Image width 370 mm; CT slice
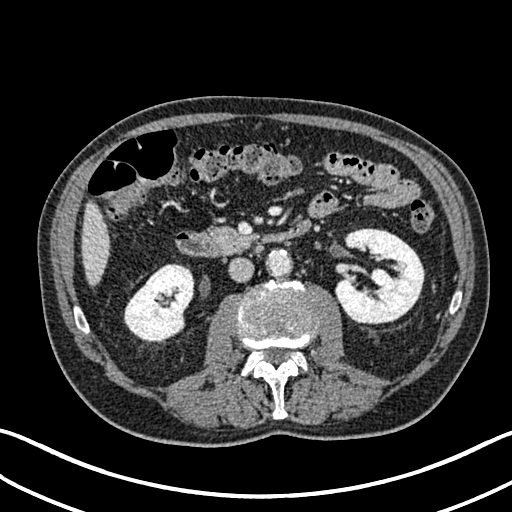
{
  "liver": [
    "l=82, t=202, r=109, b=284"
  ],
  "kidney": [
    "l=336, t=229, r=423, b=323",
    "l=125, t=265, r=193, b=340"
  ]
}